CT scan slice | Abdomen | Slice 308 of 816 | Image width 369 mm
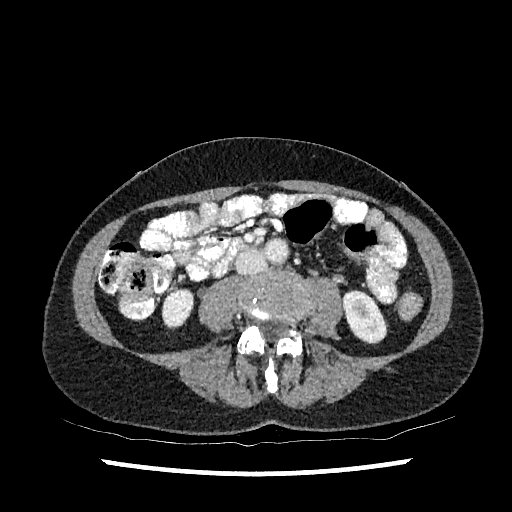
Segmented structures:
• kidney: <box>163,290,192,325</box>, <box>343,292,385,342</box>